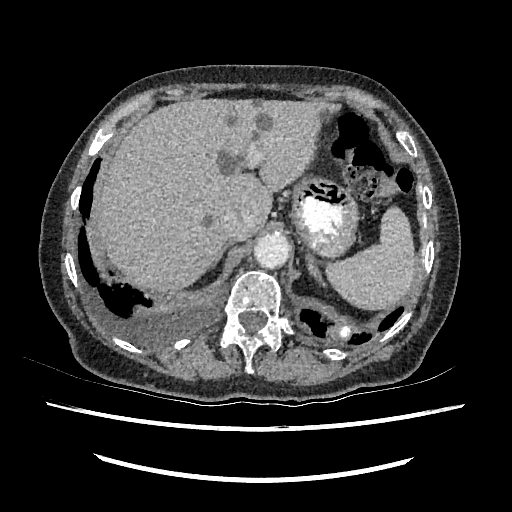

CT.

The liver appears at [99, 99, 339, 292]. 7 focal liver lesion regions are bounded by [253, 100, 263, 107], [227, 116, 236, 124], [256, 115, 271, 130], [251, 130, 259, 141], [203, 215, 211, 226], [219, 152, 241, 175], [320, 111, 330, 122].